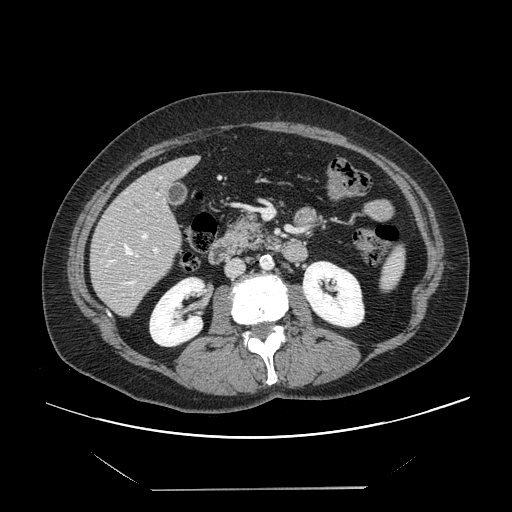
512x512 px; CT
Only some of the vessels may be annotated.
8 hepatic vessel regions appear at (136,210,138,211), (156,193,160,196), (123,242,138,257), (121,280,136,287), (100,259,116,266), (153,247,158,254), (106,244,110,251), (141,232,147,239).